Image width 240 mm. Slice index 80.
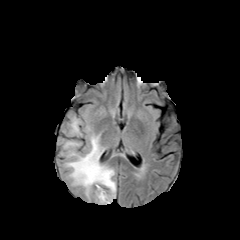
FLAIR MRI.
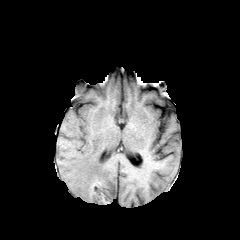
T1-weighted MR image.
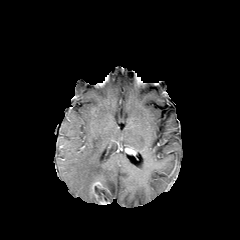
Post-contrast T1-weighted MR image.
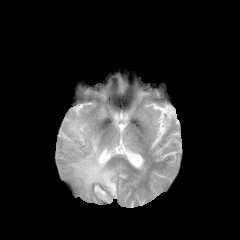
T2-weighted magnetic resonance.
edema: rect(62, 118, 116, 203)